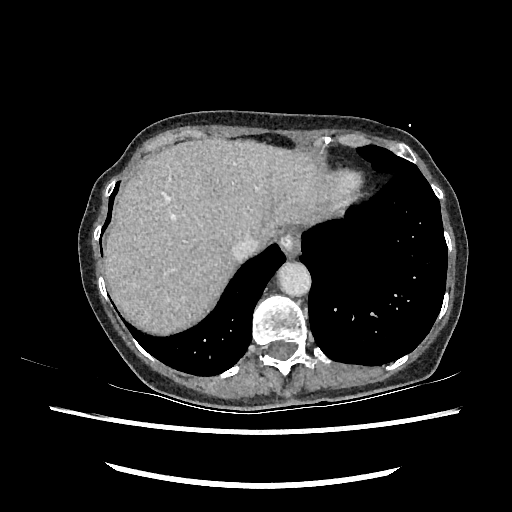

CT. 512x512. The liver appears at bbox(107, 139, 337, 332).